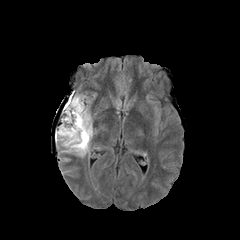
FLAIR MRI.
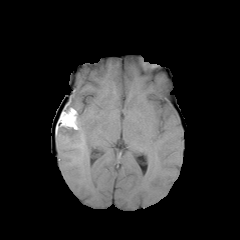
T1-weighted MRI.
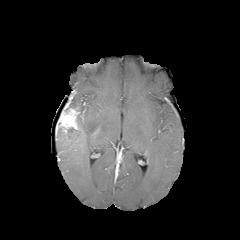
Post-contrast T1-weighted MR image of the same slice.
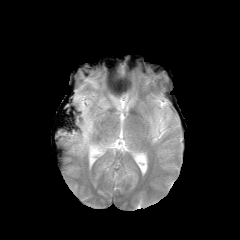
T2-weighted MRI.
Image size 240x240. Head.
enhancing tumor: l=61, t=108, r=76, b=128 | edema: l=55, t=90, r=99, b=157 | non-enhancing tumor core: l=57, t=112, r=78, b=133; l=63, t=99, r=80, b=115